CT | 512x512 px 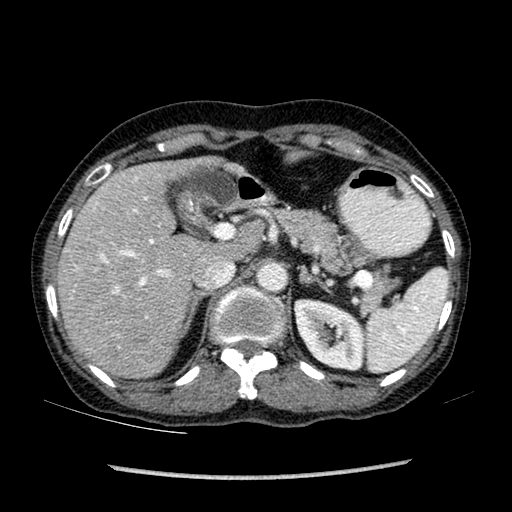
Kidney: bounding box 295,300,362,368.
Liver: bounding box 219,225,262,258; 59,165,199,376.